FLAIR MR.
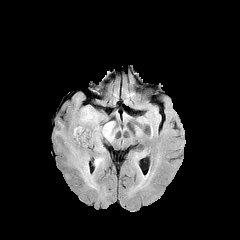
T1-weighted magnetic resonance.
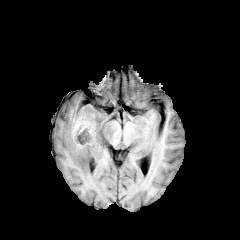
Post-contrast T1-weighted MR.
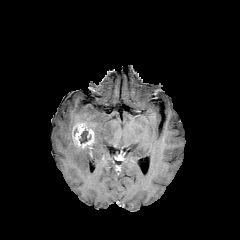
T2-weighted magnetic resonance.
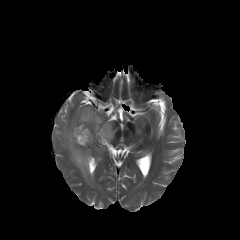
Head | 240x240 px
2 edema regions are bounded by 67 142 103 189, 79 105 115 154. The non-enhancing tumor core is at 80 131 91 143. The enhancing tumor is at 72 122 94 148.